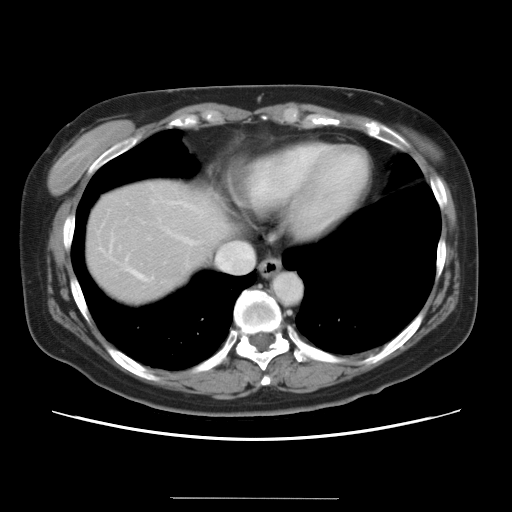 512x512, CT
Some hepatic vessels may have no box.
8 hepatic vessel regions are located at 99,248,101,251; 187,204,198,211; 176,237,197,245; 125,258,127,260; 125,268,152,280; 227,250,251,271; 171,203,176,203; 110,235,113,246.